Slice index 61; Computed tomography; Field of view 351 mm wide, 1.00 mm slice spacing 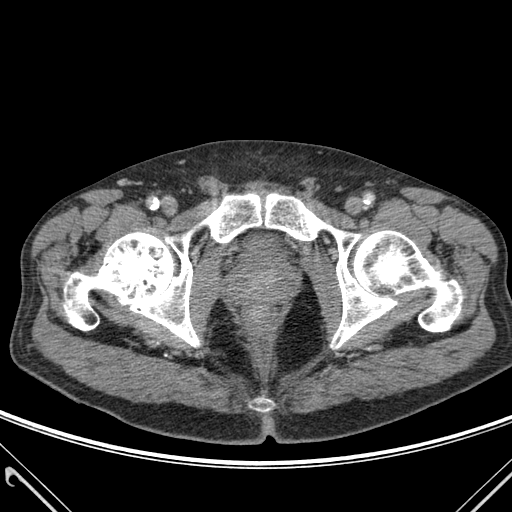
* bone: [257,398,269,410], [199,194,462,347], [64,230,198,346]